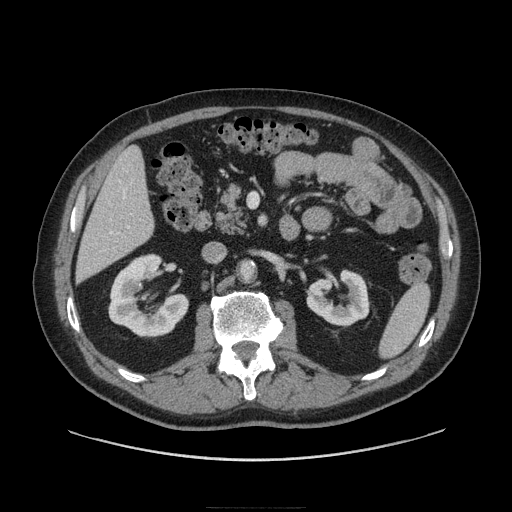

Computed tomography

Pancreas — rect(213, 183, 249, 235).